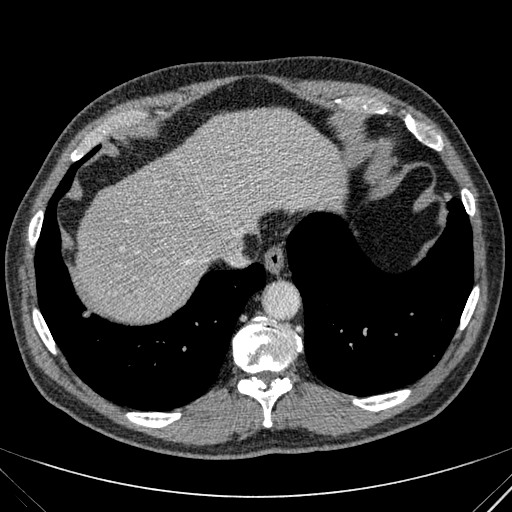

Liver. CT slice. 512x512. * liver: [75,109,345,320]